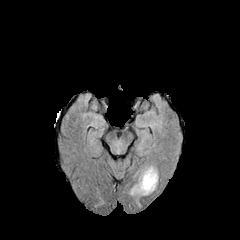
FLAIR magnetic resonance.
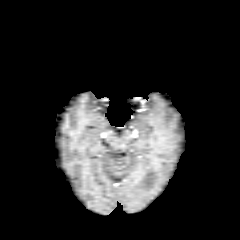
Same slice, T1-weighted MR image.
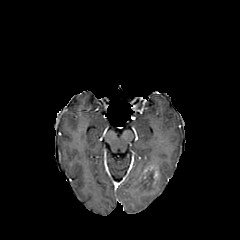
Post-contrast T1-weighted MR.
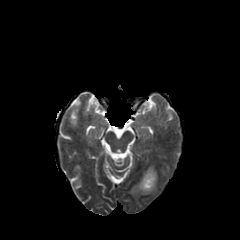
T2-weighted MRI of the same slice.
Head
<segmentation>
  <edema>130:164:157:195</edema>
</segmentation>